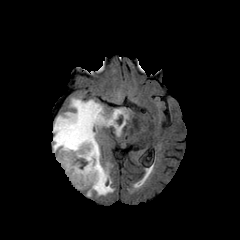
FLAIR MR image.
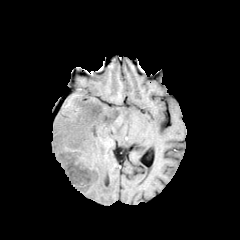
T1-weighted MRI.
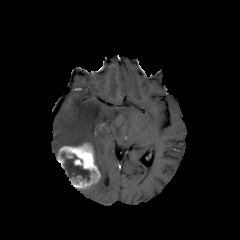
Post-contrast T1-weighted magnetic resonance.
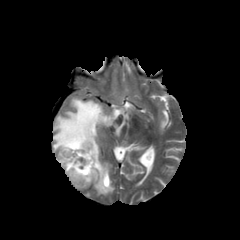
Same slice, T2-weighted MRI.
Brain.
{
  "edema": [
    "bbox=[52, 96, 128, 196]"
  ],
  "enhancing_tumor": [
    "bbox=[56, 142, 101, 190]"
  ],
  "non-enhancing_tumor_core": [
    "bbox=[64, 156, 89, 180]"
  ]
}